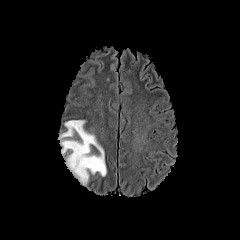
FLAIR MR image.
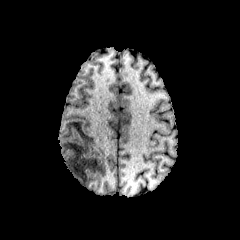
Same slice, T1-weighted magnetic resonance.
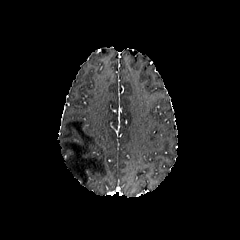
Post-contrast T1-weighted MRI.
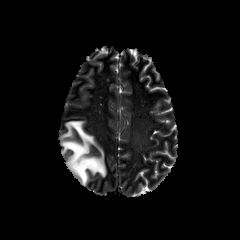
T2-weighted MRI.
The edema lies within region(57, 119, 106, 185).